MR 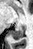 The posterior hippocampus appears at 9,27,23,39.